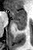

33x50 | MR image | Hippocampus

posterior hippocampus: 13 21 26 29 | anterior hippocampus: 9 10 25 21